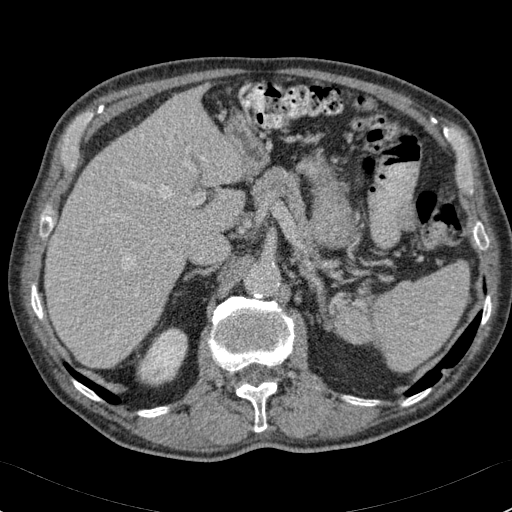 Computed tomography

liver: l=46, t=84, r=244, b=367 | kidney: l=141, t=330, r=185, b=381